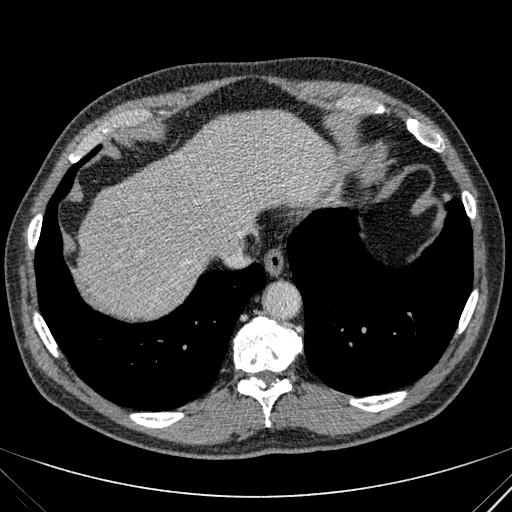
512x512. Computed tomography. Liver.

liver:
  - bbox=[77, 110, 335, 317]